Liver, CT scan slice 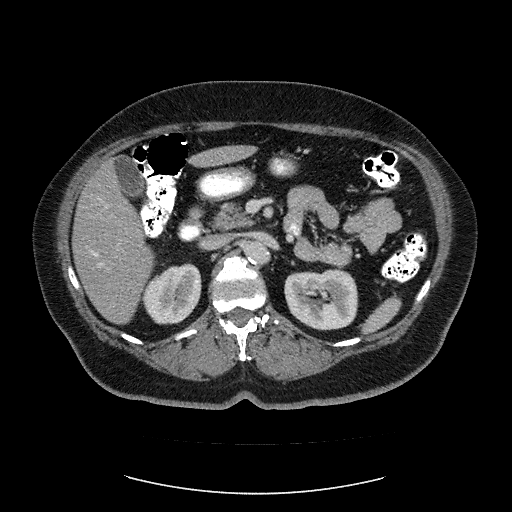 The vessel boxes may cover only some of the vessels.
6 hepatic vessel regions are bounded by left=105, top=204, right=108, bottom=206; left=110, top=215, right=111, bottom=216; left=99, top=262, right=102, bottom=265; left=92, top=251, right=97, bottom=255; left=97, top=198, right=100, bottom=199; left=107, top=268, right=109, bottom=270.